FLAIR magnetic resonance.
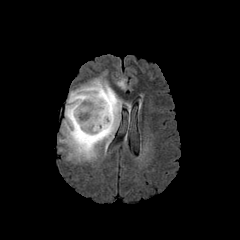
T1-weighted MR image.
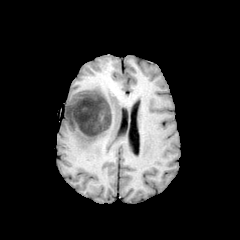
Post-contrast T1-weighted MR.
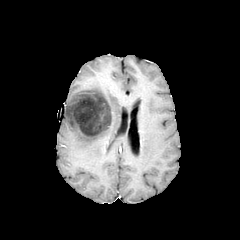
T2-weighted MR image.
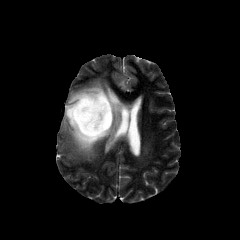
2 edema regions are bounded by bbox(59, 84, 121, 159); bbox(84, 78, 111, 88). 2 non-enhancing tumor core regions appear at bbox(67, 91, 113, 142); bbox(93, 80, 117, 99).